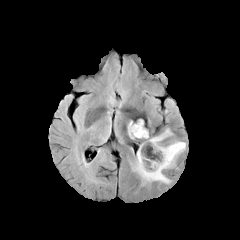
FLAIR MR.
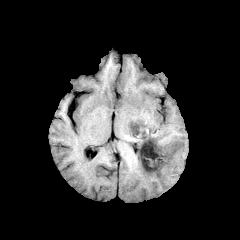
T1-weighted MRI.
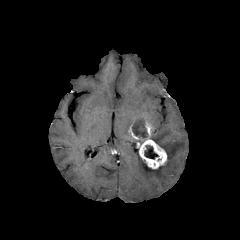
Post-contrast T1-weighted MR image.
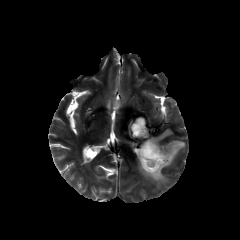
T2-weighted MR image.
Brain. Image size 240x240.
2 non-enhancing tumor core regions appear at {"x1": 132, "y1": 119, "x2": 148, "y2": 143}, {"x1": 144, "y1": 145, "x2": 159, "y2": 159}. The edema is located at {"x1": 134, "y1": 129, "x2": 186, "y2": 182}. 2 enhancing tumor regions appear at {"x1": 138, "y1": 125, "x2": 166, "y2": 168}, {"x1": 128, "y1": 124, "x2": 144, "y2": 140}.